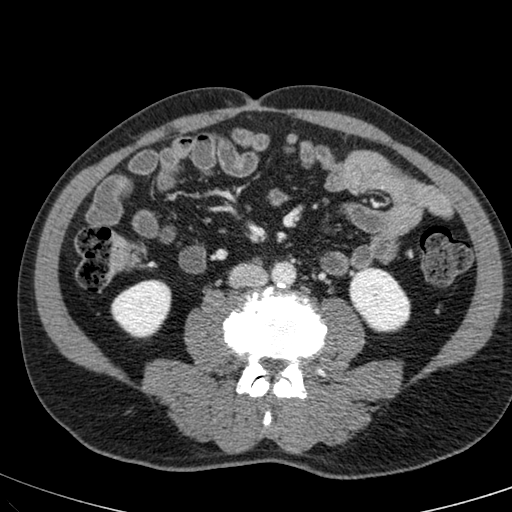

Abdomen, CT, 512x512
kidney: rect(351, 269, 408, 329); rect(113, 281, 169, 335)